CT image | 512x512 px 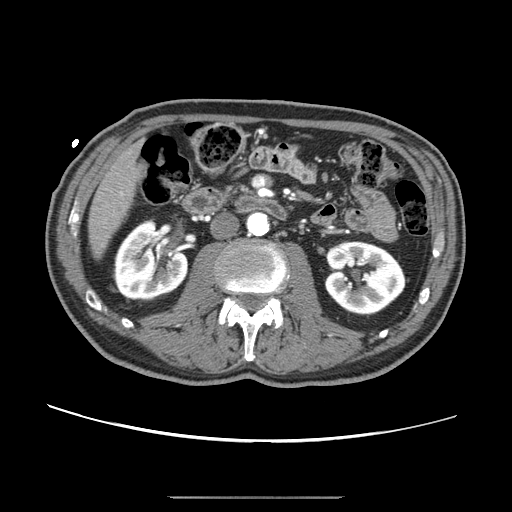

pancreas: bbox(226, 184, 244, 197)